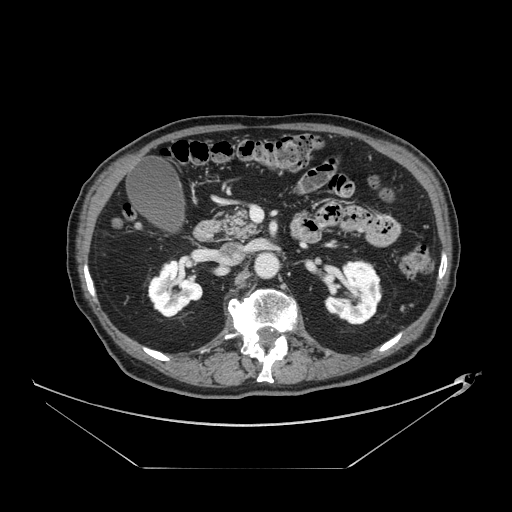

Image size 512x512. Computed tomography. Abdomen. Findings:
- pancreas: 218,211,259,239